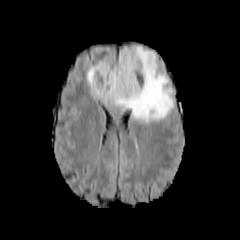
FLAIR MR image.
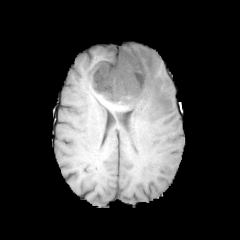
T1-weighted MR.
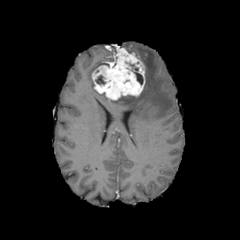
Post-contrast T1-weighted MRI of the same slice.
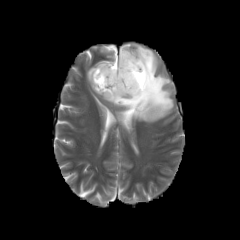
Same slice, T2-weighted MR image.
Head
<segmentation>
  <enhancing_tumor>box=[92, 46, 145, 100]</enhancing_tumor>
  <edema>box=[107, 45, 173, 123]; box=[87, 64, 97, 92]</edema>
  <non-enhancing_tumor_core>box=[95, 75, 105, 84]; box=[129, 63, 143, 85]</non-enhancing_tumor_core>
</segmentation>